240x240 px; Slice 103 of 155; Brain
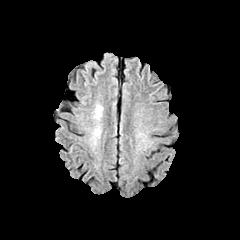
FLAIR magnetic resonance.
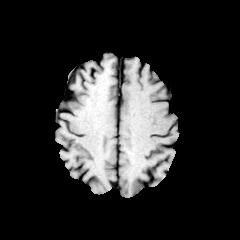
T1-weighted MRI.
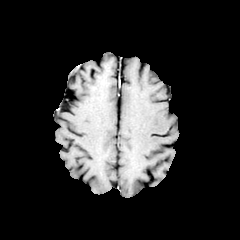
Post-contrast T1-weighted MR of the same slice.
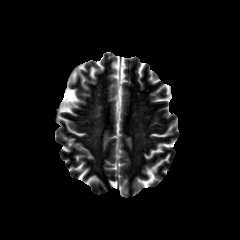
T2-weighted MR image.
{"edema": ["94, 104, 102, 119"]}